Slice index 288, CT image, Image size 512x512
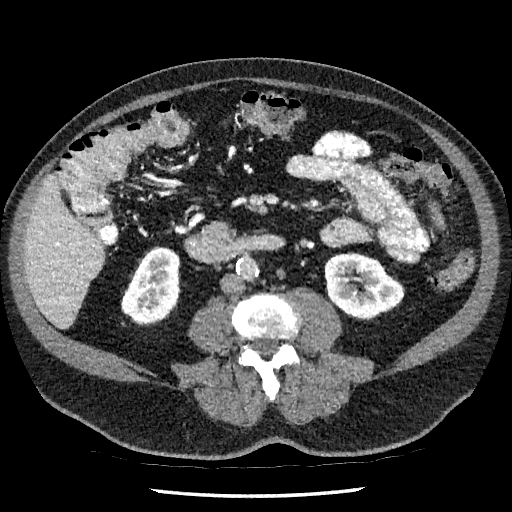 <segmentation>
  <liver>(x1=25, y1=176, x2=103, y2=328)</liver>
  <kidney>(x1=122, y1=250, x2=178, y2=323), (x1=325, y1=254, x2=403, y2=317)</kidney>
</segmentation>